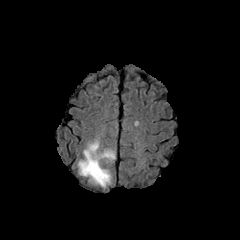
FLAIR magnetic resonance.
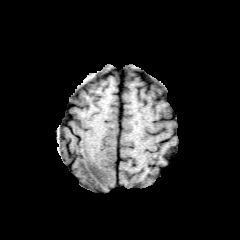
Same slice, T1-weighted MRI.
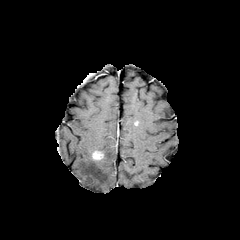
Post-contrast T1-weighted MR image.
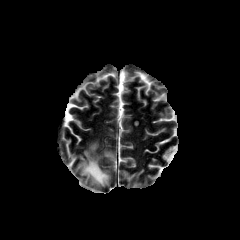
T2-weighted magnetic resonance of the same slice.
The edema is at [77, 139, 115, 188]. The enhancing tumor is located at [92, 151, 104, 160].